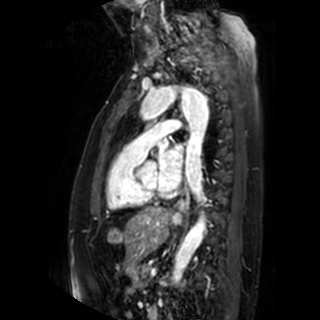 MR image, Heart

left_atrium:
  - (left=159, top=144, right=182, bottom=190)